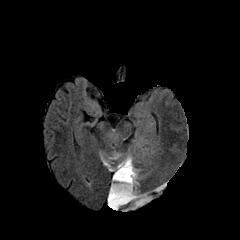
FLAIR MRI.
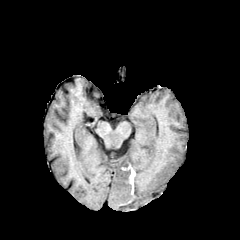
T1-weighted MR.
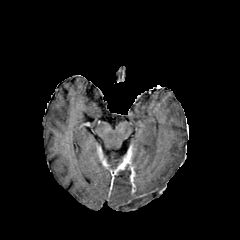
Post-contrast T1-weighted MR image.
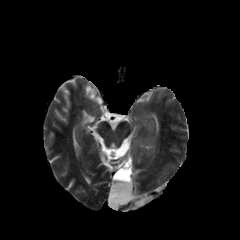
Same slice, T2-weighted MR image.
Edema at [x1=104, y1=151, x2=119, y2=163], [x1=108, y1=155, x2=161, y2=211].
Non-enhancing tumor core at [x1=131, y1=148, x2=136, y2=193], [x1=108, y1=148, x2=131, y2=183].
Enhancing tumor at [x1=114, y1=147, x2=134, y2=186].